CT; Slice index 617; Field of view 404 mm wide, 0.70 mm slice spacing

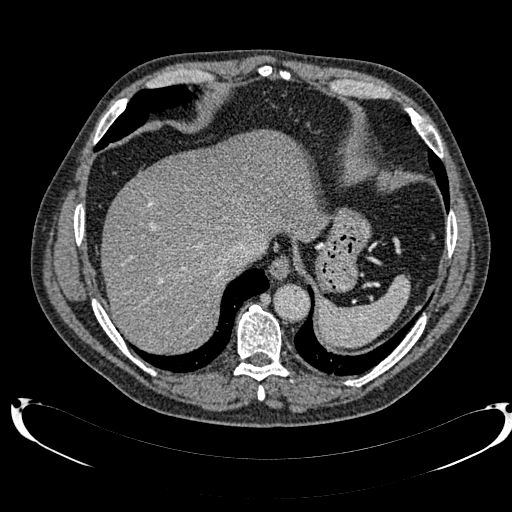

Liver: bounding box {"x1": 102, "y1": 129, "x2": 327, "y2": 354}.
Hepatic lesion: bounding box {"x1": 151, "y1": 141, "x2": 248, "y2": 221}.